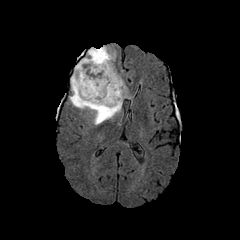
FLAIR MRI.
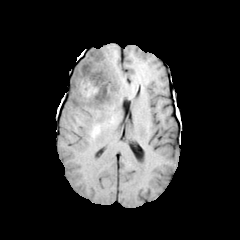
T1-weighted magnetic resonance.
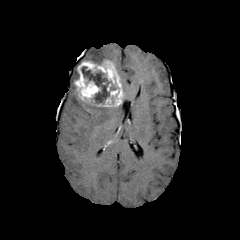
Post-contrast T1-weighted MRI.
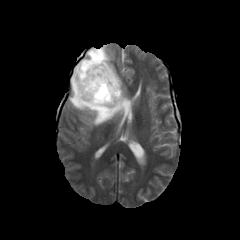
T2-weighted MR image of the same slice.
<segmentation>
  <enhancing_tumor>region(73, 59, 122, 106)</enhancing_tumor>
  <edema>region(85, 46, 114, 63); region(67, 75, 122, 125)</edema>
  <non-enhancing_tumor_core>region(82, 67, 108, 103); region(79, 53, 100, 63)</non-enhancing_tumor_core>
</segmentation>